FLAIR MRI.
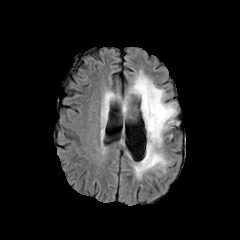
T1-weighted MRI.
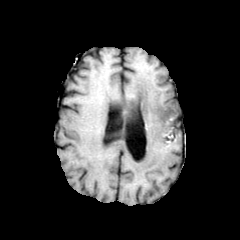
Post-contrast T1-weighted MRI.
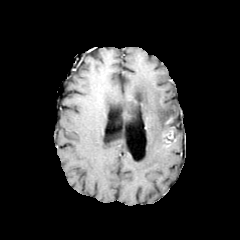
T2-weighted MR.
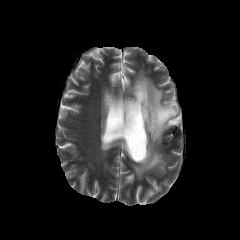
- non-enhancing tumor core: bbox=[131, 106, 141, 116]; bbox=[159, 108, 173, 118]
- edema: bbox=[118, 73, 177, 179]; bbox=[102, 92, 114, 135]